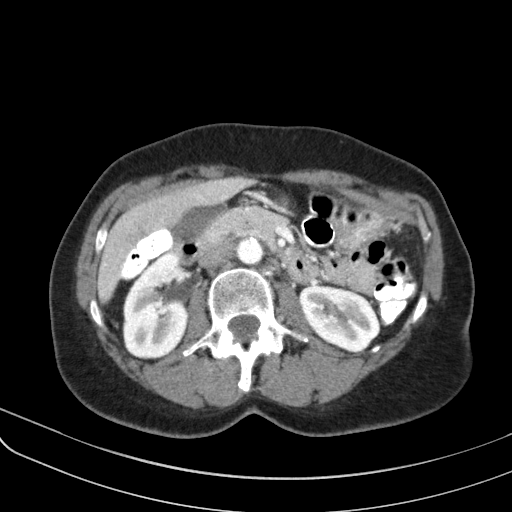
CT slice
The pancreas is located at region(197, 206, 287, 272).